Abdomen; CT slice; Slice index 177 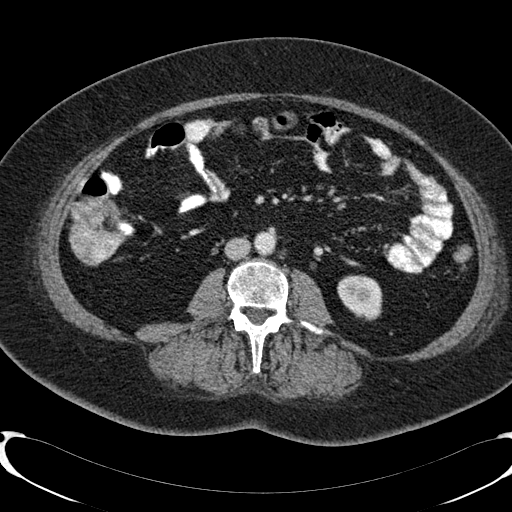 Annotated regions:
• kidney: x1=338, y1=276, x2=381, y2=317